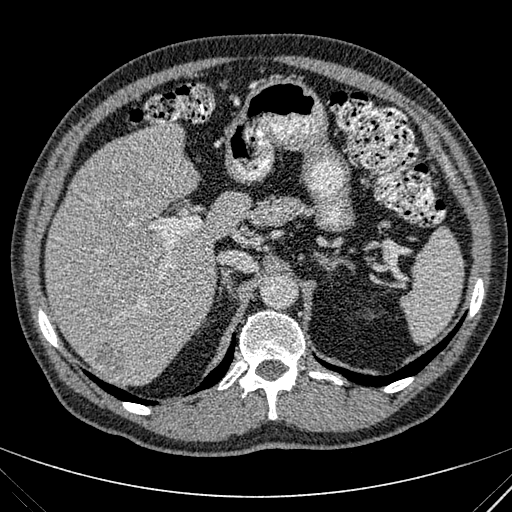

CT image, Image size 512x512
Findings:
• focal liver lesion: [88, 333, 126, 377]
• liver: [47, 123, 249, 385]